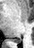
MRI, Medial temporal lobe, 34x48 px

Posterior hippocampus = <bbox>11, 37, 21, 43</bbox>.